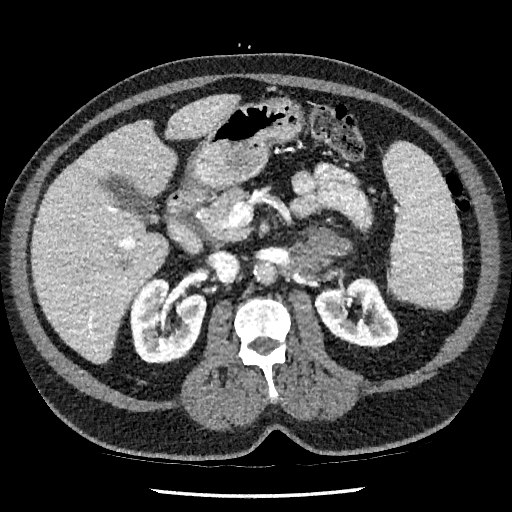
Computed tomography
2 kidney regions are bounded by 315 279 397 345, 131 280 205 362. The hepatic lesion appears at 119 260 132 270. 2 liver regions appear at 165 94 237 138, 32 121 176 362.